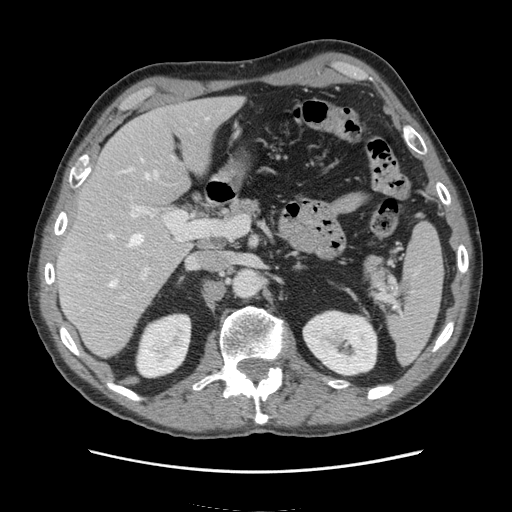 Computed tomography
* spleen: {"x1": 388, "y1": 223, "x2": 443, "y2": 363}